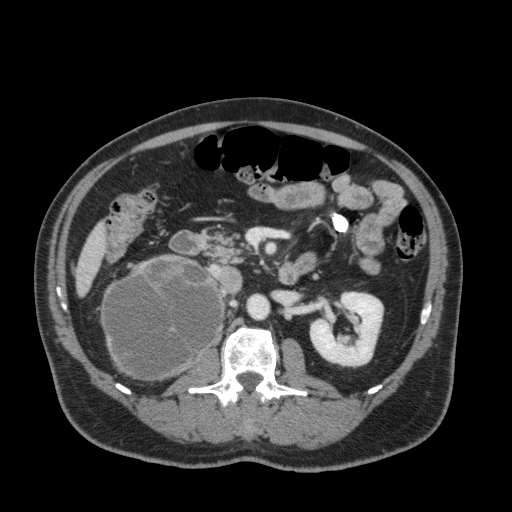 CT scan slice, Liver
<segmentation>
  <liver>77:223:105:293</liver>
  <kidney>311:292:382:365</kidney>
</segmentation>